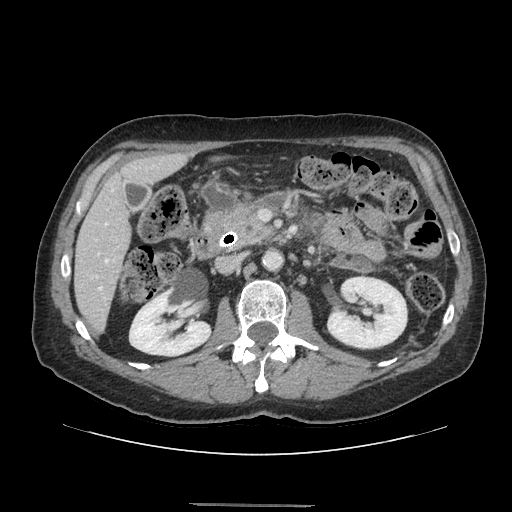 512x512 px | CT
pancreas: [208, 203, 269, 248]